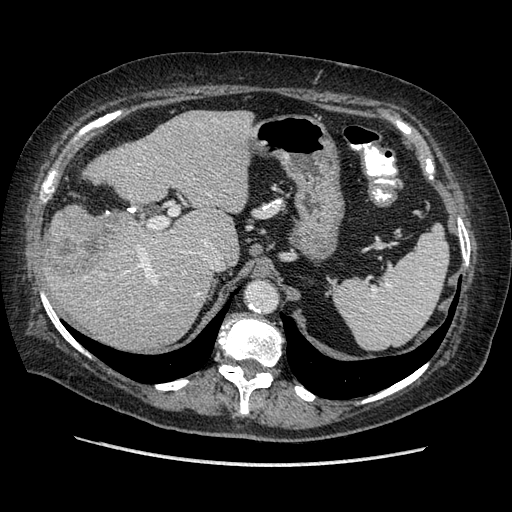

Liver | Image size 512x512 | CT slice
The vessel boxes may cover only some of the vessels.
Liver tumor: (48, 210, 113, 274).
Hepatic vessel: (135, 245, 155, 281), (149, 216, 168, 228), (167, 202, 179, 216).